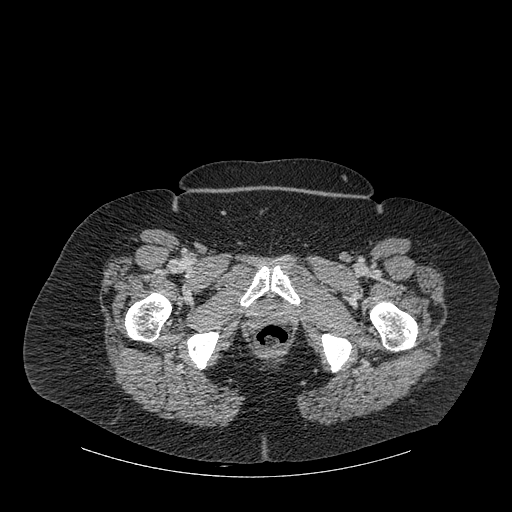 CT image, Image size 512x512
{"bone": ["<bbox>187, 332, 218, 369</bbox>", "<bbox>321, 334, 351, 371</bbox>", "<bbox>240, 265, 299, 307</bbox>", "<bbox>125, 293, 171, 341</bbox>", "<bbox>370, 302, 417, 350</bbox>"]}